CT image. Abdomen.
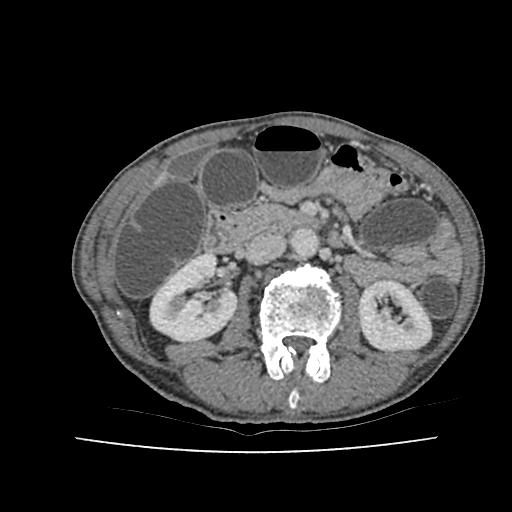
2 kidney regions appear at bbox(150, 254, 236, 340); bbox(360, 281, 430, 350).